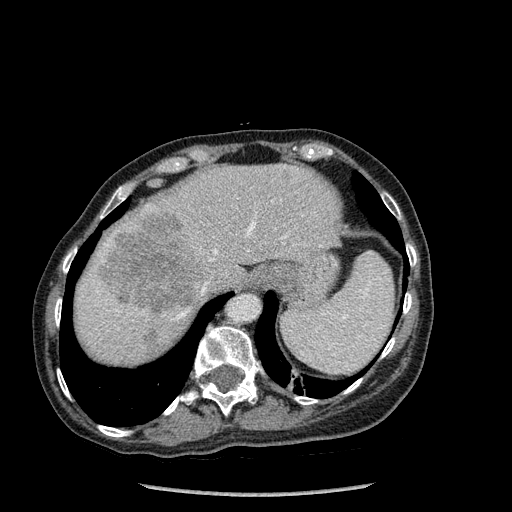
CT scan slice, 512x512 px

Findings:
* liver: box(74, 163, 345, 366)
* bone: box(163, 391, 198, 415); box(54, 298, 61, 326); box(294, 396, 317, 404); box(344, 379, 362, 393); box(403, 292, 411, 314); box(382, 194, 401, 219); box(194, 326, 263, 415); box(62, 247, 76, 273); box(98, 425, 130, 437); box(57, 369, 70, 398); box(406, 243, 416, 266); box(381, 337, 395, 358); box(100, 187, 127, 218)
* lung: box(59, 200, 228, 426); box(255, 291, 363, 398); box(352, 172, 404, 253)
* hepatic lesion: box(99, 213, 206, 314); box(145, 328, 161, 350)